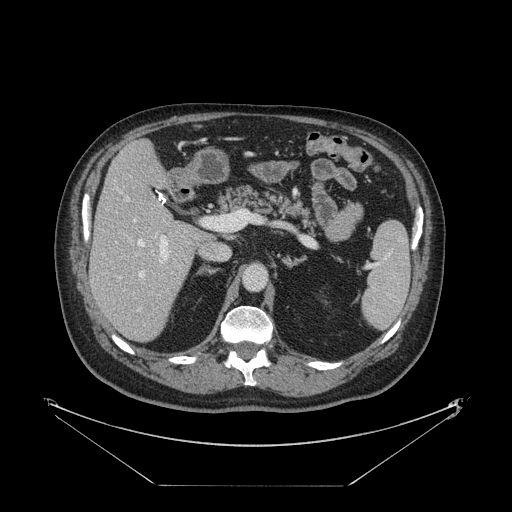

CT slice
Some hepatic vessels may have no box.
Hepatic vessel at box(125, 196, 127, 199); box(133, 219, 135, 221); box(160, 235, 166, 257); box(120, 192, 122, 193).